Lower abdomen | Slice 126 of 811 | CT scan slice 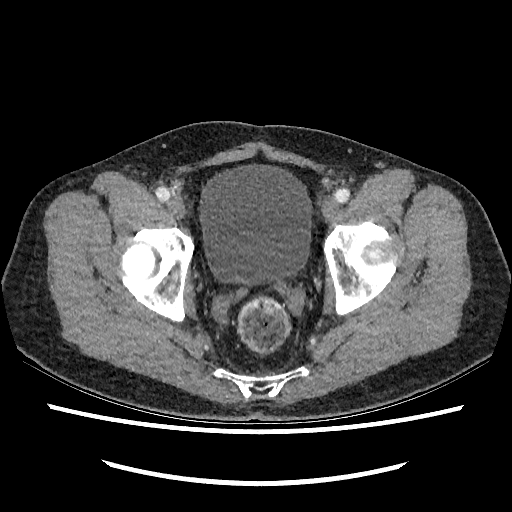 urinary_bladder:
  - (left=198, top=163, right=312, bottom=286)